FLAIR MR.
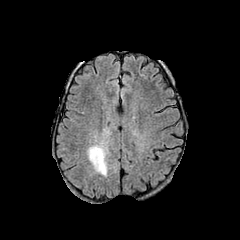
T1-weighted magnetic resonance.
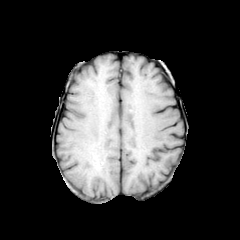
Post-contrast T1-weighted MR image.
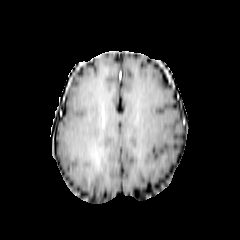
T2-weighted magnetic resonance.
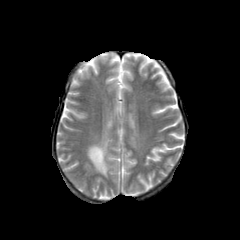
240x240.
The non-enhancing tumor core is bounded by (89,146,105,170). The edema is at (86,127,117,177).